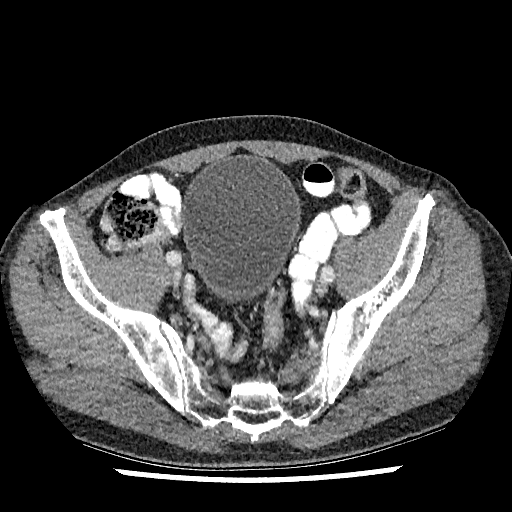

CT scan slice
The urinary bladder appears at [x1=182, y1=157, x2=297, y2=302].